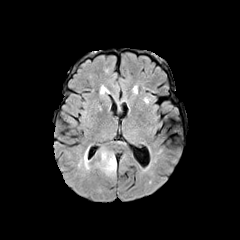
FLAIR MRI.
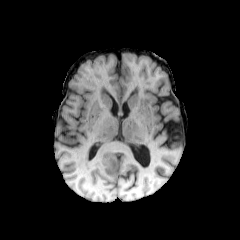
T1-weighted MR image.
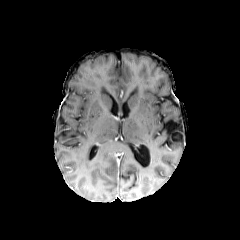
Same slice, post-contrast T1-weighted magnetic resonance.
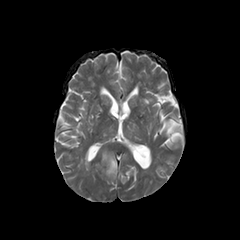
T2-weighted MRI.
Image size 240x240, Head
Edema: bounding box region(78, 146, 90, 170); region(96, 148, 116, 175).